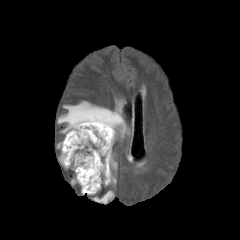
FLAIR magnetic resonance.
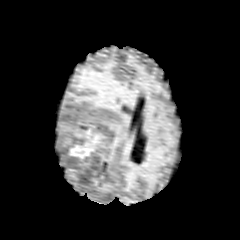
T1-weighted magnetic resonance.
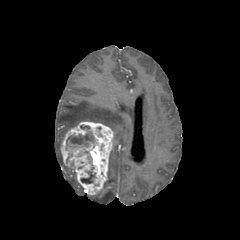
Same slice, post-contrast T1-weighted MR.
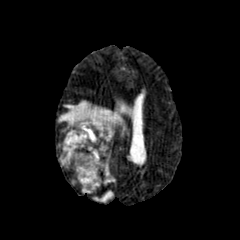
Same slice, T2-weighted MR.
Brain. Image size 240x240.
The enhancing tumor is at 60 120 114 195. 2 non-enhancing tumor core regions are bounded by 69 134 92 143, 81 174 93 183. 3 edema regions appear at 109 153 116 184, 93 190 113 203, 58 101 127 137.